Slice 584 of 605. Chest. CT slice. 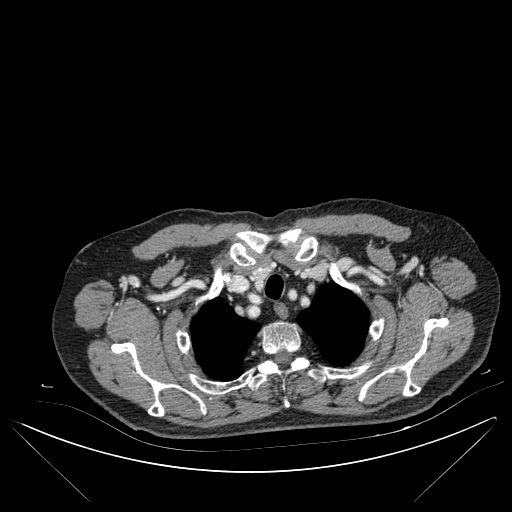
lung:
  - x1=191 y1=298 x2=259 y2=380
  - x1=297 y1=283 x2=368 y2=365
  - x1=265 y1=276 x2=282 y2=298
bone:
  - x1=208 y1=268 x2=229 y2=298
  - x1=369 y1=319 x2=383 y2=339
  - x1=295 y1=237 x2=317 y2=261
  - x1=279 y1=229 x2=300 y2=244
  - x1=176 y1=331 x2=189 y2=352
  - x1=189 y1=357 x2=308 y2=393
  - x1=308 y1=363 x2=370 y2=380
  - x1=359 y1=318 x2=448 y2=400
  - x1=330 y1=263 x2=351 y2=288
  - x1=111 y1=342 x2=205 y2=416
  - x1=263 y1=324 x2=299 y2=353
  - x1=230 y1=231 x2=271 y2=266